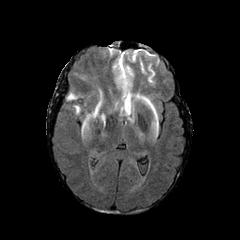
FLAIR magnetic resonance.
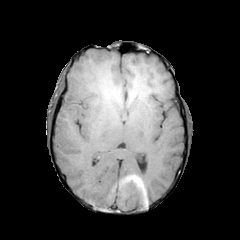
T1-weighted MR of the same slice.
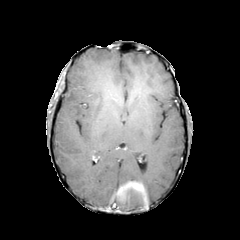
Post-contrast T1-weighted MR of the same slice.
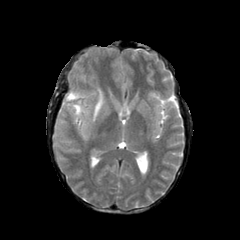
T2-weighted magnetic resonance of the same slice.
3 edema regions are bounded by left=71, top=104, right=82, bottom=115; left=92, top=90, right=102, bottom=118; left=66, top=91, right=82, bottom=101.